FLAIR MR image.
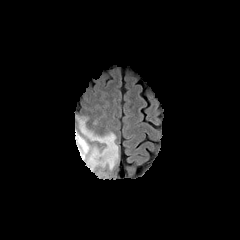
T1-weighted MR image.
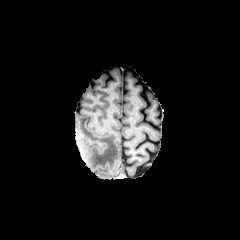
Post-contrast T1-weighted MRI.
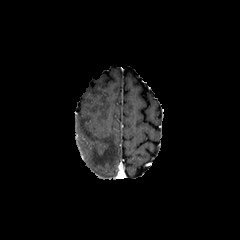
T2-weighted MRI.
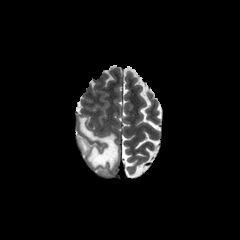
Brain | Image size 240x240
edema:
  - 79:118:118:167